512x512 px | Abdomen | Slice index 486 | CT scan slice
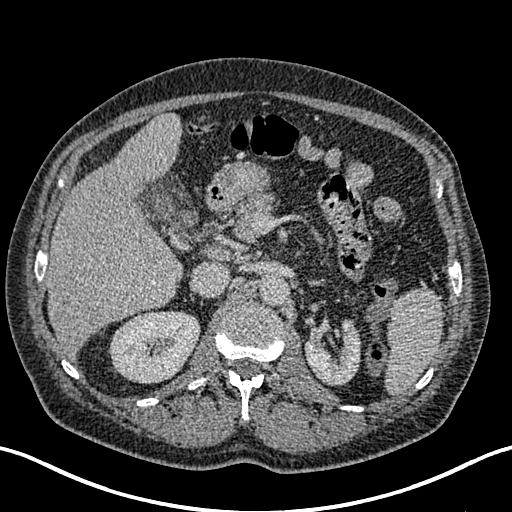 The liver appears at (47, 115, 182, 356). 2 kidney regions appear at (305, 322, 359, 384), (111, 312, 199, 382). 3 liver lesion regions are bounded by (58, 315, 73, 322), (89, 311, 96, 320), (58, 286, 69, 303).